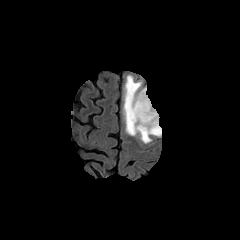
FLAIR MRI.
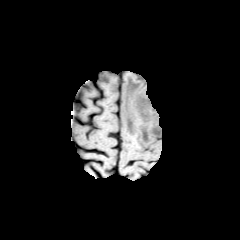
Same slice, T1-weighted MR.
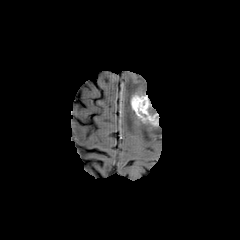
Post-contrast T1-weighted MR.
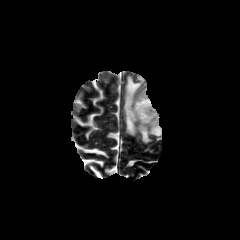
T2-weighted MRI.
Head | 240x240
Edema — rect(122, 75, 161, 144).
Non-enhancing tumor core — rect(148, 107, 157, 115).
Enhancing tumor — rect(131, 93, 158, 129).